FLAIR MR image.
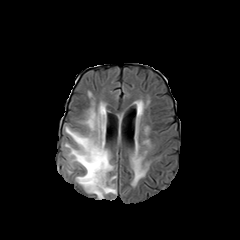
T1-weighted MRI.
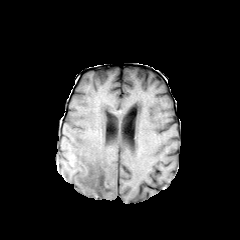
Post-contrast T1-weighted magnetic resonance.
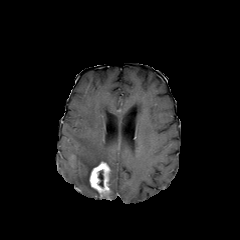
T2-weighted magnetic resonance.
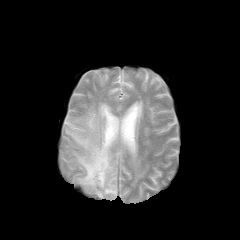
Brain
enhancing tumor: [89, 162, 111, 195] | non-enhancing tumor core: [98, 171, 103, 186] | edema: [64, 102, 116, 199], [133, 160, 143, 179]